FLAIR MR.
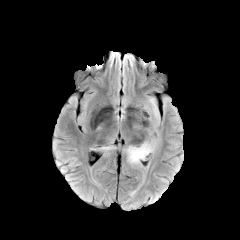
T1-weighted MR.
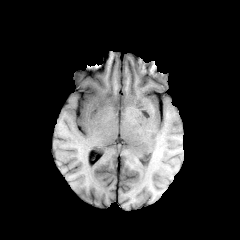
Post-contrast T1-weighted MRI.
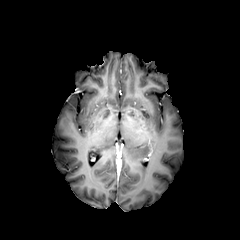
T2-weighted magnetic resonance.
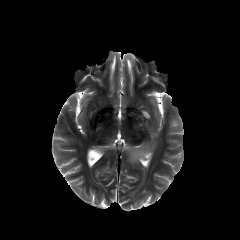
Brain, Image size 240x240
2 edema regions appear at <box>123,139,158,164</box>, <box>144,97,160,124</box>.